Slice 88 of 155 | 512x512 | CT
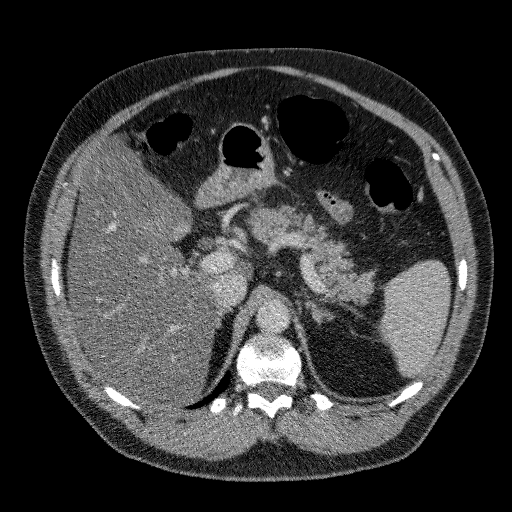

liver:
  - [x1=68, y1=138, x2=254, y2=412]